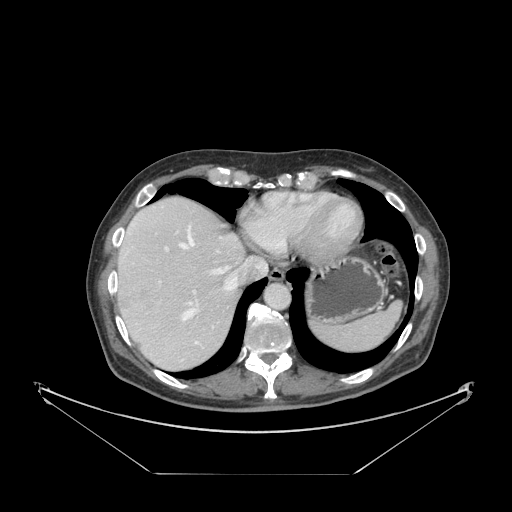
Computed tomography
spleen: rect(309, 302, 401, 353)